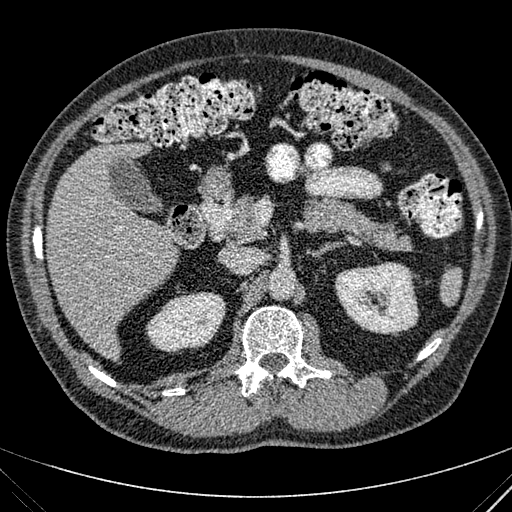
Abdomen. CT slice.
Liver — <box>46,143,178,360</box>.
Kidney — <box>147,292,224,351</box>, <box>336,262,417,333</box>.